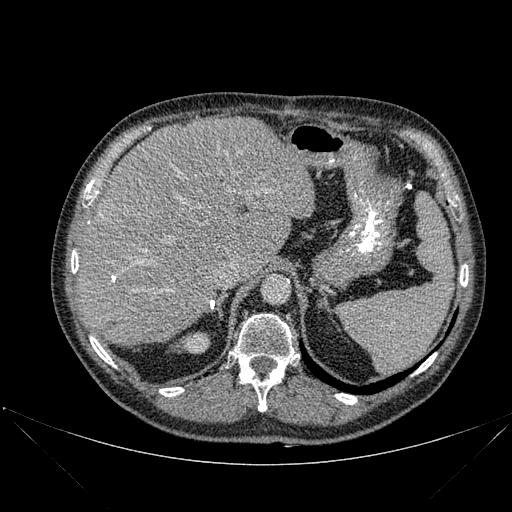

CT scan slice, Liver

bone: x1=85 y1=180 x2=97 y2=198, x1=335 y1=393 x2=356 y2=404, x1=415 y1=352 x2=436 y2=373, x1=90 y1=336 x2=115 y2=366, x1=159 y1=387 x2=183 y2=396, x1=71 y1=250 x2=78 y2=273, x1=460 y1=268 x2=468 y2=286, x1=229 y1=314 x2=299 y2=411 | lung: x1=300 y1=343 x2=413 y2=394 | kidney: x1=182 y1=334 x2=208 y2=352 | liver: x1=77 y1=117 x2=315 y2=345